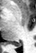 Medial temporal lobe; MR image; 36x53 px
{"posterior_hippocampus": ["l=13, t=44, r=21, b=46"]}